FLAIR MR.
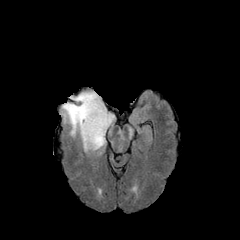
T1-weighted MR image.
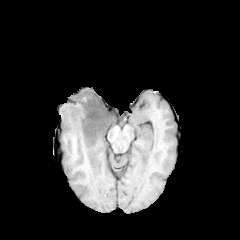
Post-contrast T1-weighted MRI.
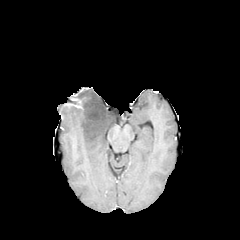
T2-weighted MRI.
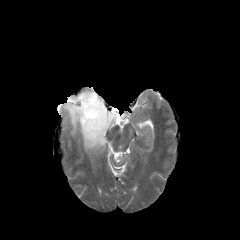
Brain
The non-enhancing tumor core appears at <box>68,94,105,132</box>. 2 edema regions appear at <box>60,103,114,153</box>, <box>77,90,105,107</box>.